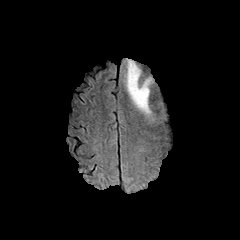
FLAIR MR image.
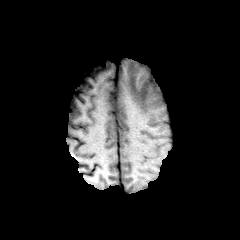
Same slice, T1-weighted MRI.
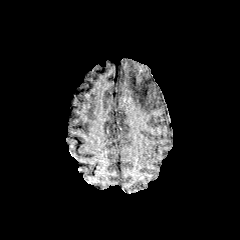
Post-contrast T1-weighted magnetic resonance.
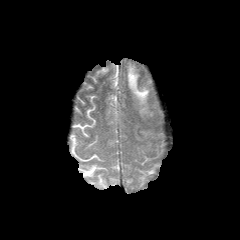
T2-weighted magnetic resonance.
Brain
edema: [127,60,150,113]